CT image | Slice index 173 | Image size 512x512 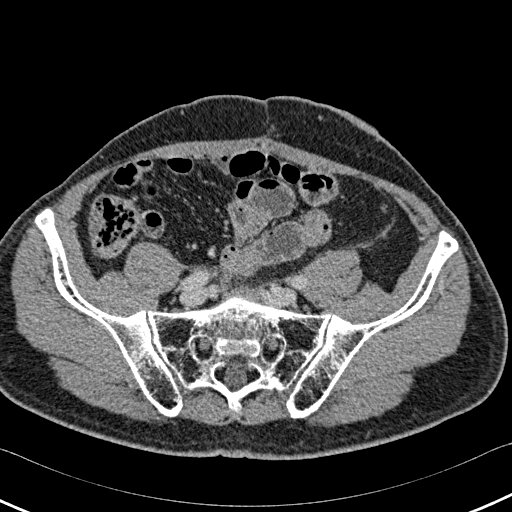 The bone lies within 35:209:457:417.